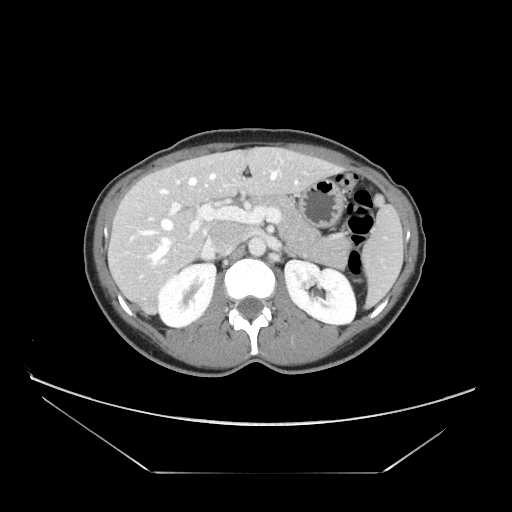

CT image
pancreas: box(252, 195, 328, 265) | pancreatic tumor: box(317, 238, 350, 269)